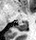

MRI. Image size 36x40.

The posterior hippocampus lies within region(14, 22, 27, 30).